Slice 91/155 | Image width 240 mm | Brain
FLAIR magnetic resonance.
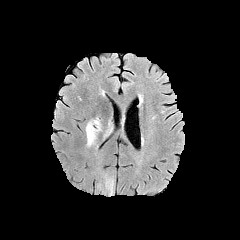
T1-weighted MR.
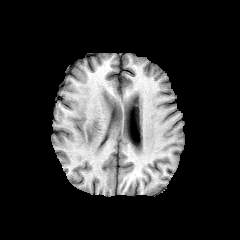
Post-contrast T1-weighted magnetic resonance.
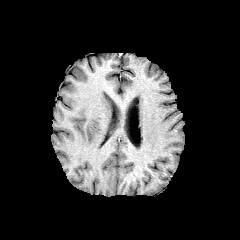
T2-weighted MR.
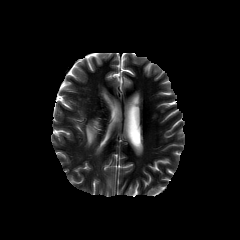
Annotated regions:
- edema: <box>85,117,102,146</box>